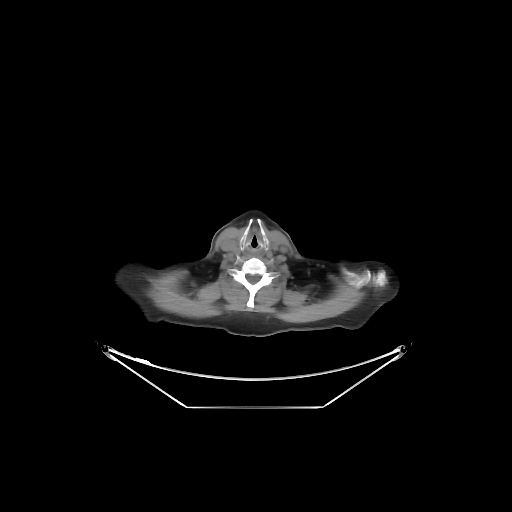 Computed tomography
Annotated regions:
• bone: 347,272,370,283; 374,273,384,285; 232,257,273,307